FLAIR magnetic resonance.
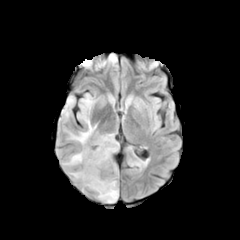
T1-weighted magnetic resonance.
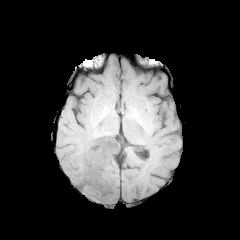
Post-contrast T1-weighted magnetic resonance.
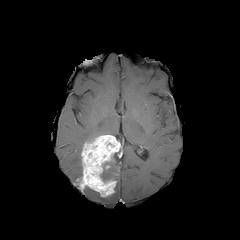
T2-weighted MR.
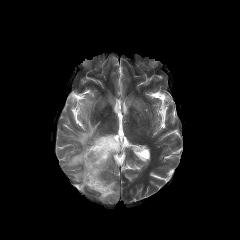
The non-enhancing tumor core is bounded by x1=100 y1=156 x2=115 y2=181. The enhancing tumor is at x1=80 y1=135 x2=119 y2=197. 6 edema regions are bounded by x1=62 y1=152 x2=80 y2=166, x1=60 y1=95 x2=75 y2=121, x1=70 y1=171 x2=81 y2=181, x1=69 y1=93 x2=99 y2=144, x1=106 y1=163 x2=118 y2=179, x1=96 y1=181 x2=118 y2=202.